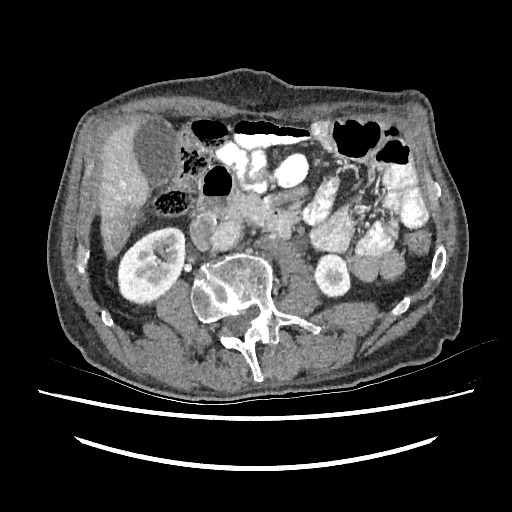 Abdomen | CT scan slice
kidney:
  - region(315, 255, 349, 295)
  - region(118, 228, 184, 302)
liver:
  - region(98, 113, 149, 258)
hepatic_lesion:
  - region(113, 205, 135, 248)